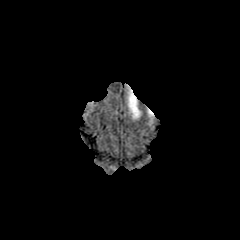
FLAIR MR image.
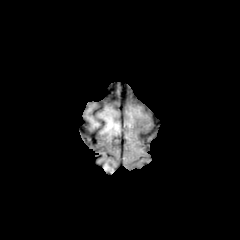
T1-weighted MRI of the same slice.
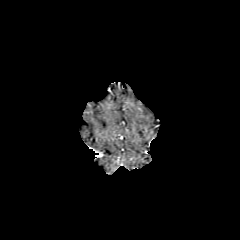
Same slice, post-contrast T1-weighted MR.
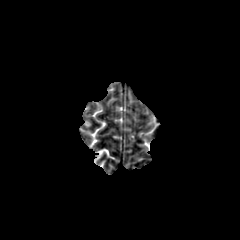
T2-weighted magnetic resonance of the same slice.
The edema is located at l=128, t=91, r=138, b=117.